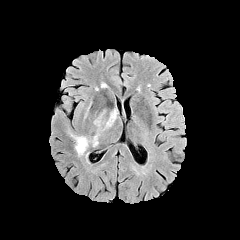
FLAIR MRI.
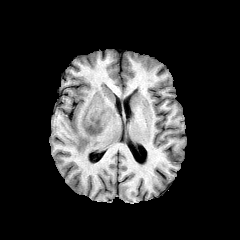
Same slice, T1-weighted MRI.
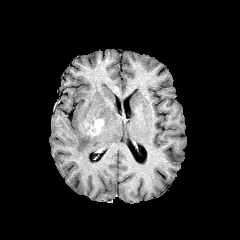
Post-contrast T1-weighted MR of the same slice.
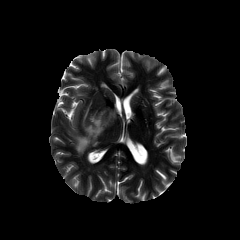
T2-weighted MR image of the same slice.
The enhancing tumor is at 83,117,104,136. 2 edema regions appear at 68,131,101,156; 103,107,118,130.